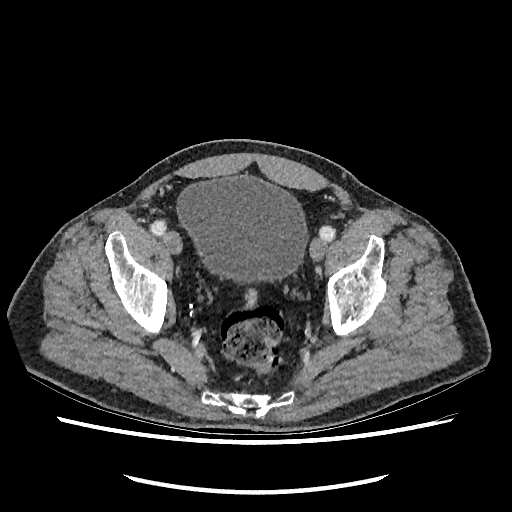 CT scan slice.
Urinary bladder: bounding box (177, 174, 308, 282).